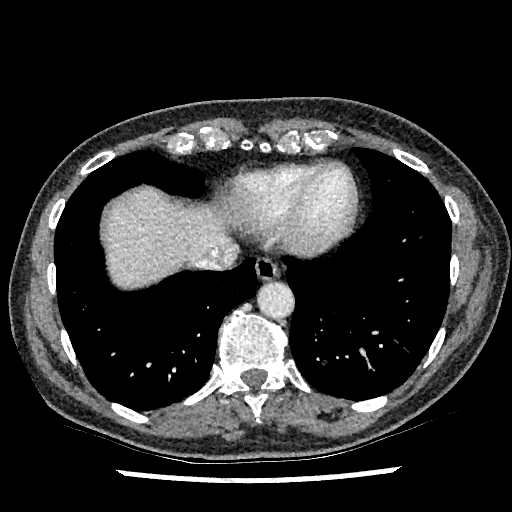
Abdomen. CT slice. {
  "liver": [
    "101 187 237 287"
  ]
}